Computed tomography, Field of view 351 mm wide, 1.00 mm slice spacing, Slice index 322 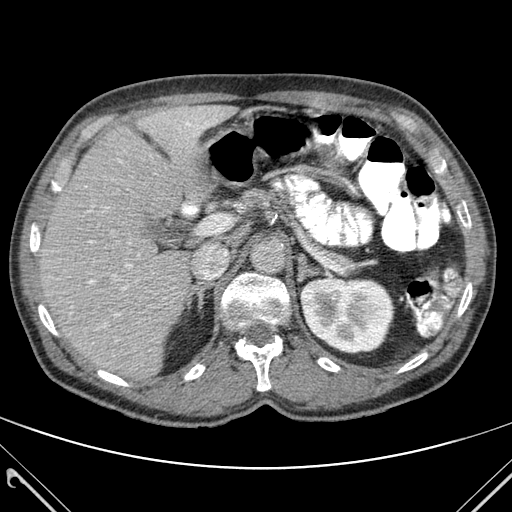
{"kidney": ["[301,278,391,351]"], "liver": ["[40,106,236,379]"], "bone": ["[185,364,204,379]", "[318,358,339,371]", "[222,273,288,327]", "[48,181,60,196]", "[458,283,471,315]", "[399,353,427,371]", "[39,305,57,334]", "[98,370,127,385]", "[436,160,445,172]", "[30,223,39,252]", "[458,202,470,226]", "[235,336,282,390]"]}